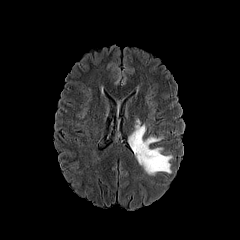
FLAIR MR image.
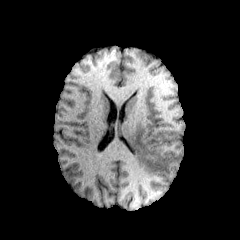
T1-weighted MRI of the same slice.
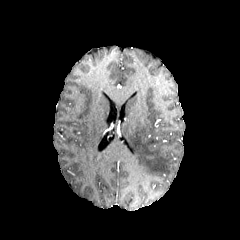
Same slice, post-contrast T1-weighted MRI.
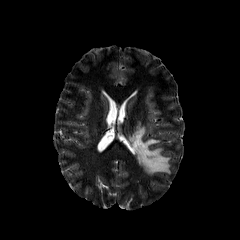
Same slice, T2-weighted MR.
edema:
  - bbox(128, 120, 171, 175)